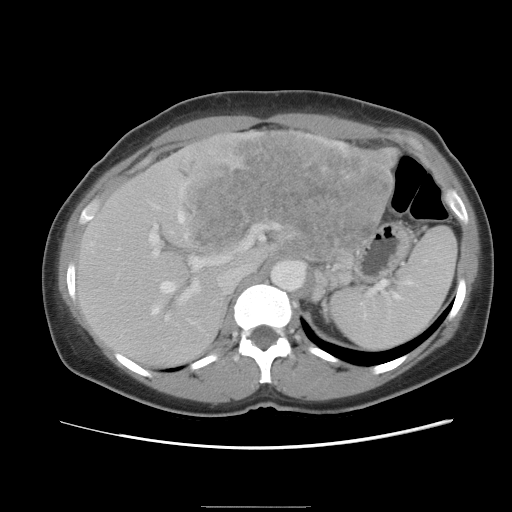 Liver | Image size 512x512 | CT
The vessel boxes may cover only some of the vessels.
<segmentation>
  <hepatic_vessel>x1=178, y1=279, x2=197, y2=302; x1=149, y1=225, x2=159, y2=254; x1=151, y1=306, x2=157, y2=312; x1=166, y1=314, x2=168, y2=318; x1=160, y1=281, x2=173, y2=292; x1=151, y1=203, x2=156, y2=206; x1=255, y1=230, x2=262, y2=238; x1=189, y1=238, x2=262, y2=291</hepatic_vessel>
  <liver_tumor>x1=174, y1=134, x2=390, y2=258</liver_tumor>
</segmentation>